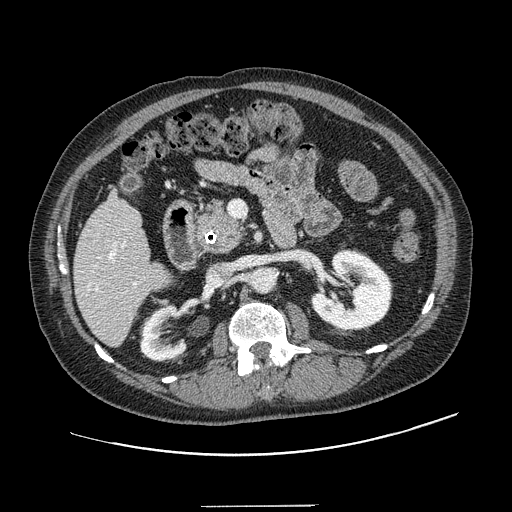 CT slice. Segmented structures:
* pancreatic tumor: (x1=214, y1=240, x2=223, y2=252)
* pancreas: (x1=194, y1=199, x2=243, y2=255)